CT slice | Field of view 437x437 mm | Image size 512x512
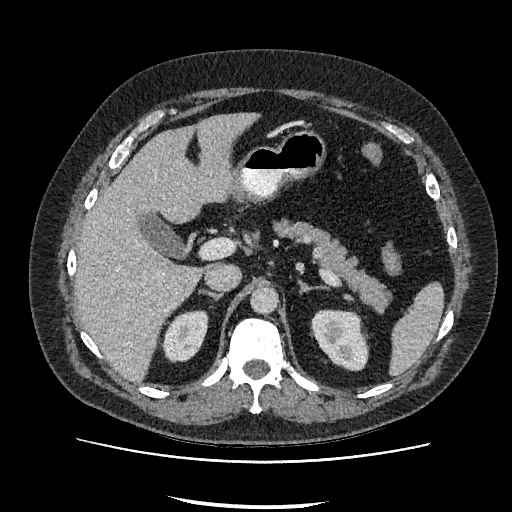 Liver at 76,113,259,380.
Kidney at 164,312,206,359; 313,311,366,369.